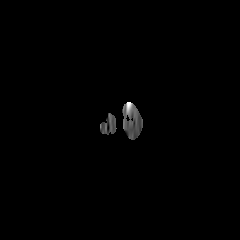
FLAIR MRI.
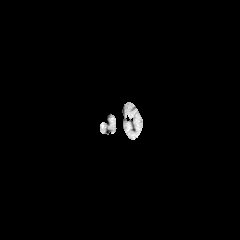
T1-weighted MRI.
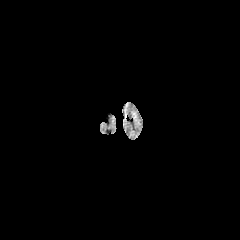
Same slice, post-contrast T1-weighted MRI.
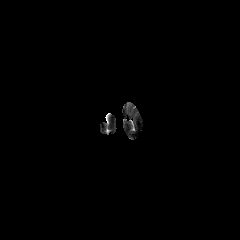
T2-weighted MRI.
Head
Segmented structures:
* edema: l=126, t=103, r=131, b=112